CT image, 512x512 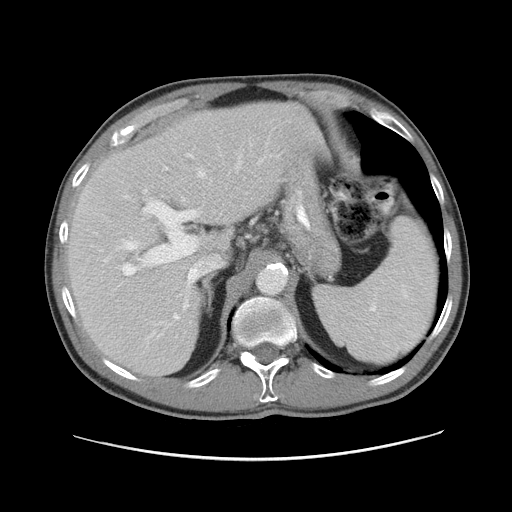 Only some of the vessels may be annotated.
Hepatic vessel at 163 167 167 169, 144 189 147 192, 144 199 200 265, 104 257 109 261, 185 153 192 157, 174 314 178 319, 183 300 188 307, 236 157 241 171, 197 170 205 176, 116 239 137 249, 259 158 263 162, 147 331 159 338, 119 266 129 275.